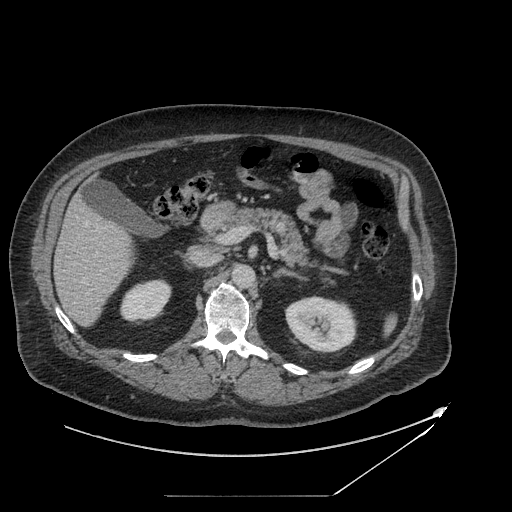 512x512, CT scan slice
The pancreas is located at 222, 208, 340, 278.